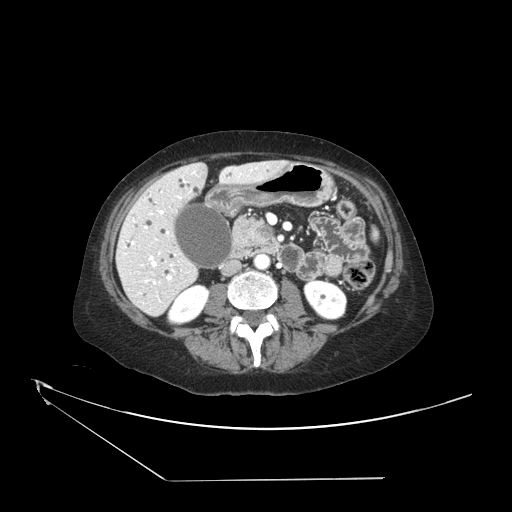

512x512 px | Abdomen | CT slice

pancreas: 233, 217, 278, 257 | pancreatic tumor: 258, 225, 273, 237